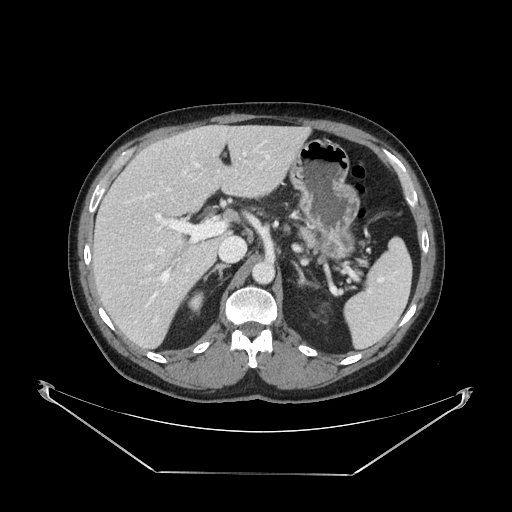

CT
Findings:
- pancreas: x1=299 y1=226 x2=320 y2=248